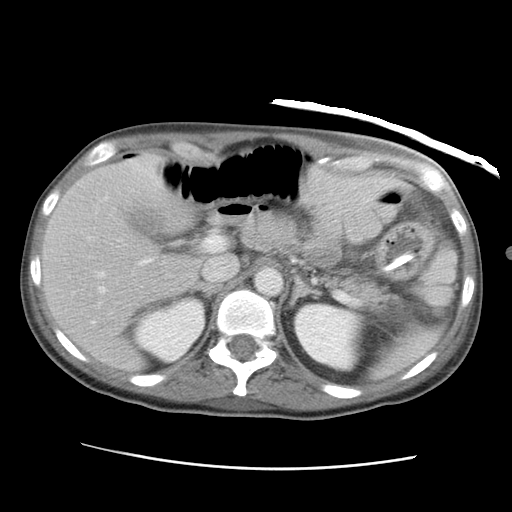 512x512. CT.

Liver: bounding box bbox=[42, 153, 206, 371]; bbox=[301, 175, 406, 221]; bbox=[201, 256, 232, 280].
Kidney: bounding box bbox=[295, 304, 360, 369]; bbox=[137, 300, 203, 360].